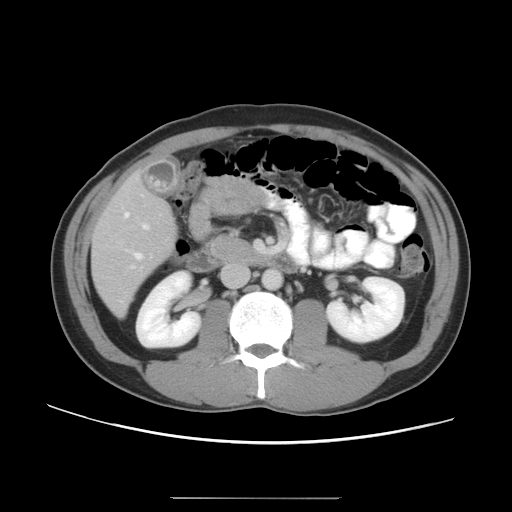

CT scan slice
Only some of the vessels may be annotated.
Annotated regions:
- hepatic vessel: (x1=143, y1=223, x2=150, y2=229), (x1=124, y1=212, x2=129, y2=217), (x1=127, y1=249, x2=143, y2=259), (x1=131, y1=265, x2=135, y2=267), (x1=135, y1=175, x2=138, y2=180)